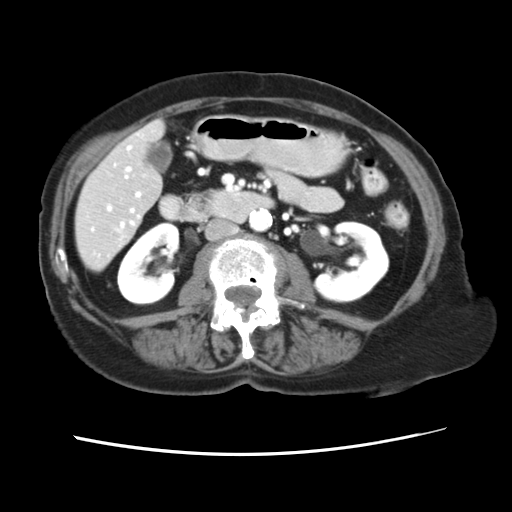
CT. Image size 512x512.

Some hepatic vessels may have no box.
hepatic vessel: <bbox>126, 146, 131, 149</bbox>, <bbox>114, 164, 115, 166</bbox>, <bbox>91, 228, 93, 231</bbox>, <bbox>125, 167, 130, 177</bbox>, <bbox>107, 206, 111, 211</bbox>, <bbox>94, 253, 98, 256</bbox>, <bbox>130, 221, 134, 225</bbox>, <bbox>136, 192, 139, 197</bbox>, <bbox>130, 209, 133, 211</bbox>, <bbox>116, 222, 123, 245</bbox>, <bbox>138, 133, 143, 138</bbox>